Slice 25/73 | CT | 512x512 px
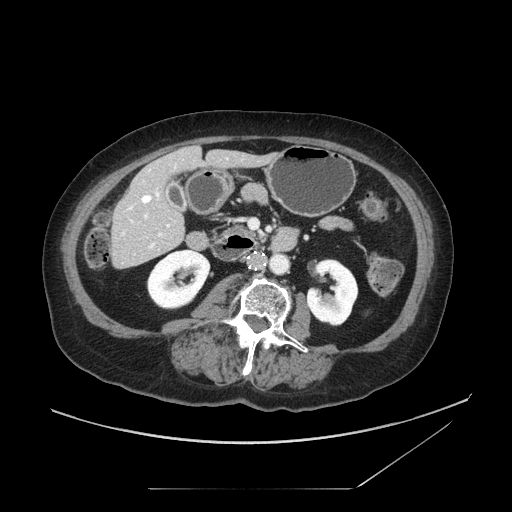

{"pancreas": ["x1=230, y1=226, x2=245, y2=233"]}